Slice 34 of 95 | Computed tomography | Field of view 428x428 mm
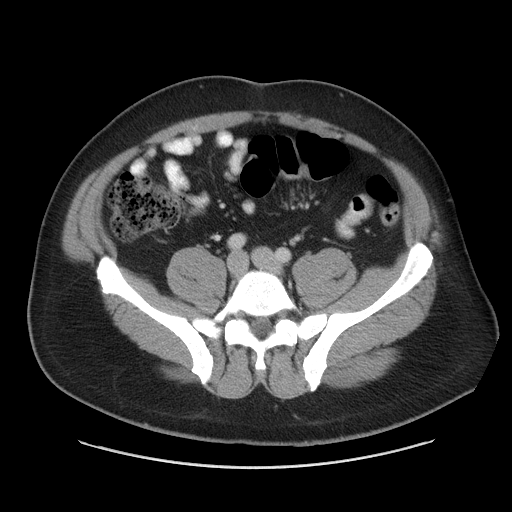
Findings:
* colon tumor: l=279, t=164, r=309, b=179